FLAIR magnetic resonance.
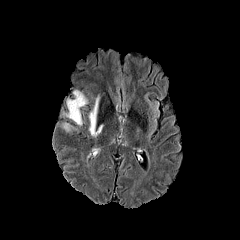
T1-weighted MR.
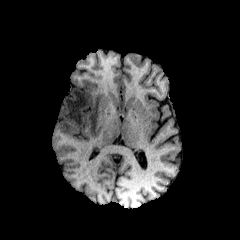
Post-contrast T1-weighted magnetic resonance.
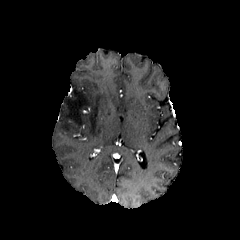
T2-weighted MRI.
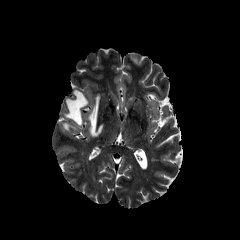
240x240 | Head
2 edema regions are bounded by (left=65, top=91, right=86, bottom=124), (left=89, top=96, right=102, bottom=138).